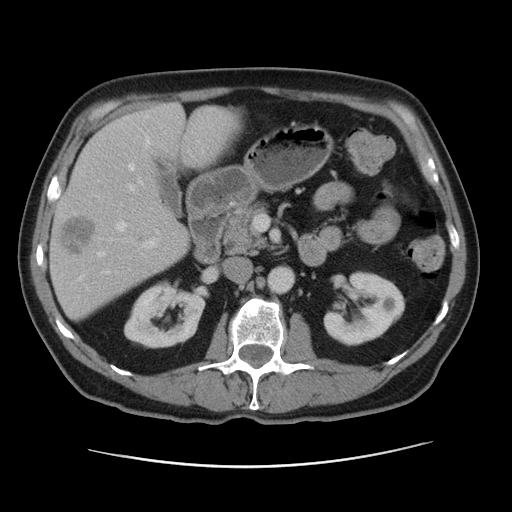

CT slice
liver:
  - box=[49, 106, 232, 316]
kidney:
  - box=[324, 271, 403, 345]
  - box=[127, 285, 203, 346]
liver_lesion:
  - box=[61, 216, 95, 255]